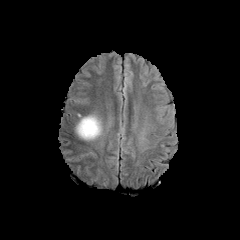
FLAIR magnetic resonance.
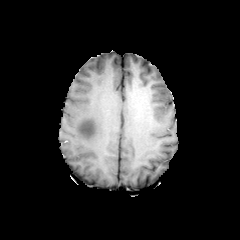
T1-weighted MRI.
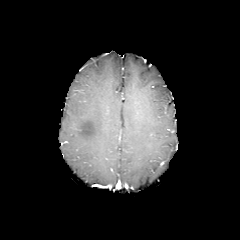
Post-contrast T1-weighted MR of the same slice.
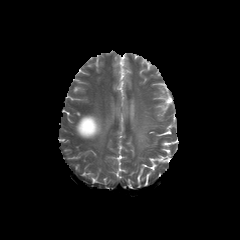
T2-weighted MRI of the same slice.
- edema: 75:113:102:141